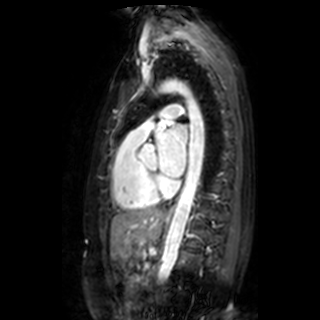 MRI slice
Left atrium = box=[155, 125, 187, 177].